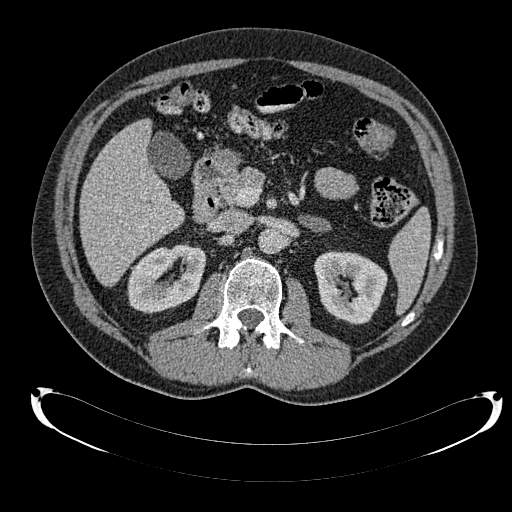

CT
<segmentation>
  <liver>(80,120,184,285)</liver>
  <kidney>(128,245,205,312), (314,252,386,323)</kidney>
</segmentation>